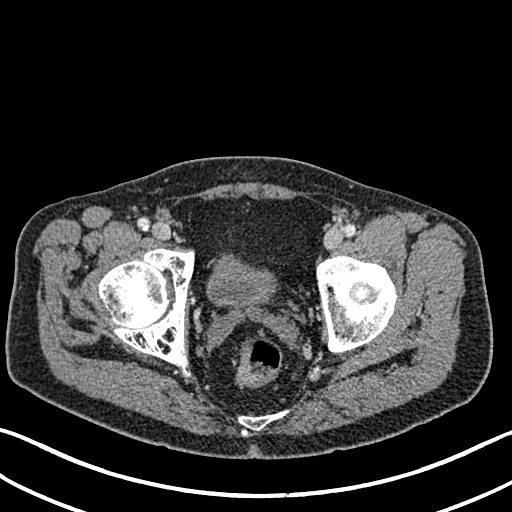 Lower abdomen; CT
<segmentation>
  <urinary_bladder>box=[207, 254, 277, 306]</urinary_bladder>
</segmentation>